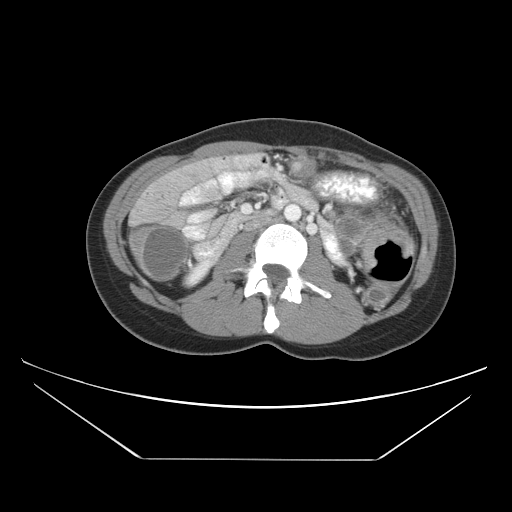
512x512 | CT
colon_tumor:
  - [360,220,414,272]